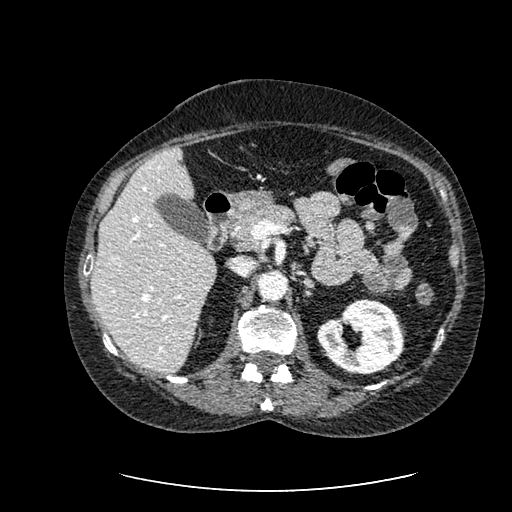
CT slice. 512x512.
kidney:
  - l=318, t=300, r=403, b=373
liver:
  - l=92, t=148, r=215, b=372
focal_liver_lesion:
  - l=177, t=160, r=185, b=167